FLAIR MRI.
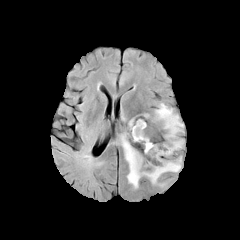
T1-weighted MR image.
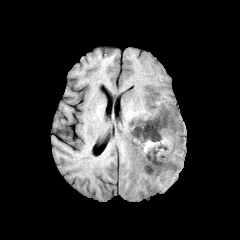
Post-contrast T1-weighted MR image.
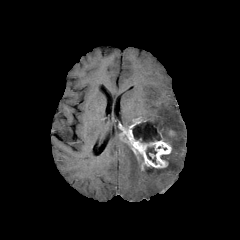
T2-weighted MRI.
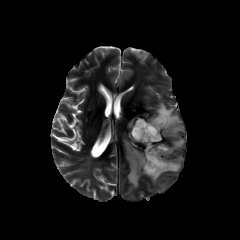
240x240
<segmentation>
  <edema>120,134,182,188; 151,102,183,137; 167,138,184,155</edema>
  <enhancing_tumor>124,117,171,169</enhancing_tumor>
  <non-enhancing_tumor_core>143,164,164,171; 145,145,157,164; 132,120,160,143</non-enhancing_tumor_core>
</segmentation>